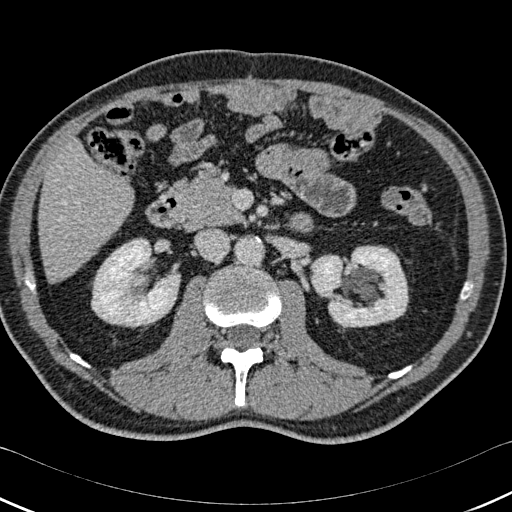

Liver, CT image
Kidney — 329,246,407,326; 312,256,341,296; 92,239,179,325.
Liver — 39,143,134,280.
Bone — 389,366,410,378; 461,283,472,298; 70,354,89,366; 26,279,34,289; 204,269,281,327; 221,347,262,406.